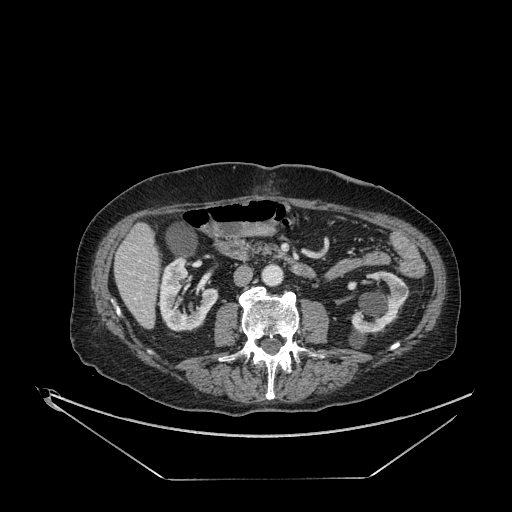 CT, Image size 512x512
Kidney: (x1=352, y1=272, x2=408, y2=332), (x1=348, y1=282, x2=355, y2=289), (x1=159, y1=258, x2=217, y2=330).
Liver: (x1=114, y1=224, x2=158, y2=328).